Field of view 240 mm wide, 1.00 mm slice spacing, 240x240
FLAIR magnetic resonance.
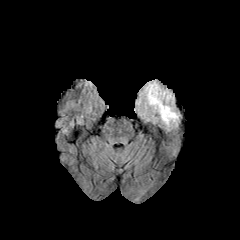
T1-weighted MRI.
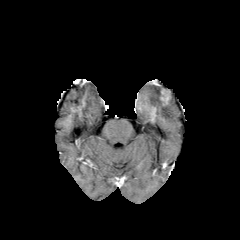
Post-contrast T1-weighted magnetic resonance.
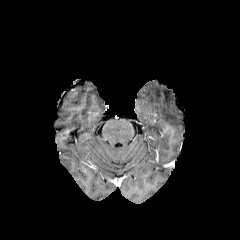
T2-weighted magnetic resonance.
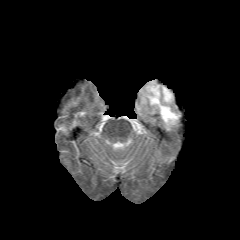
{
  "edema": [
    "rect(135, 81, 180, 130)"
  ]
}